CT image. 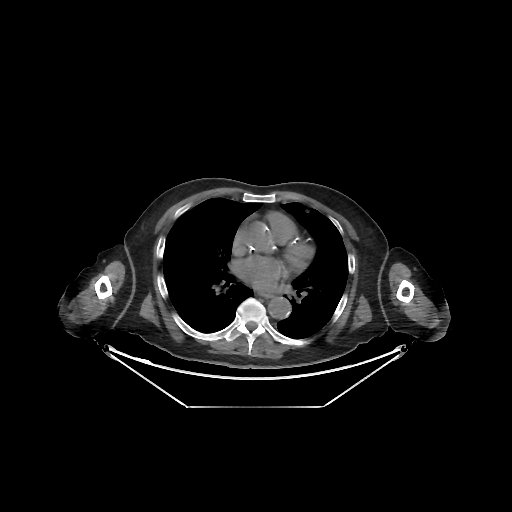 8 bone regions appear at <bbox>94, 275, 111, 299</bbox>, <bbox>396, 280, 414, 303</bbox>, <bbox>157, 276, 167, 297</bbox>, <bbox>157, 238, 164, 257</bbox>, <bbox>348, 256, 354, 272</bbox>, <bbox>334, 296, 346, 319</bbox>, <bbox>173, 298, 306, 353</bbox>, <bbox>243, 193, 274, 202</bbox>. 2 lung regions are located at <bbox>162, 198, 262, 333</bbox>, <bbox>277, 202, 348, 338</bbox>.